512x512 px, CT scan slice, Image width 437 mm 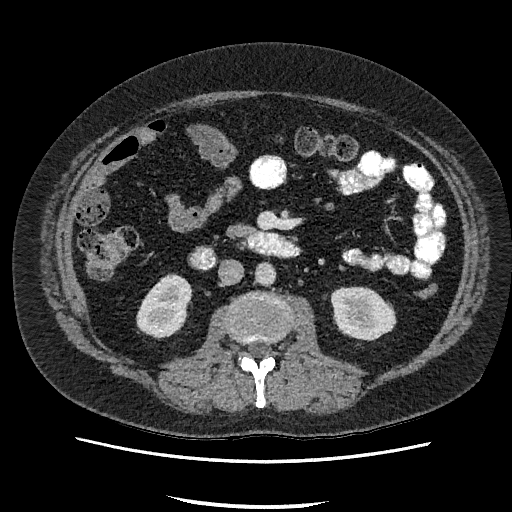
Kidney — [138,276,190,336], [332,288,394,339].